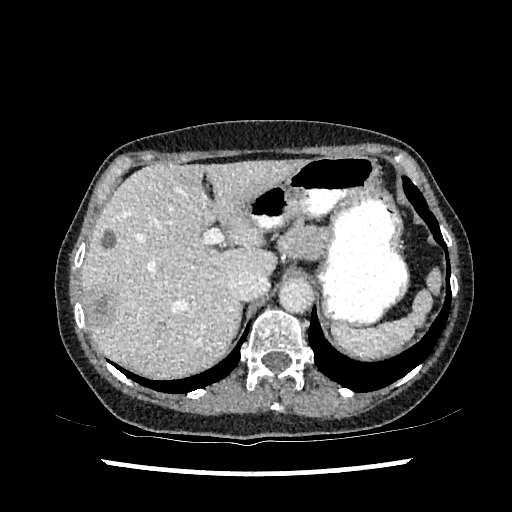

CT slice. <segmentation>
  <hepatic_lesion>{"x1": 179, "y1": 170, "x2": 195, "y2": 188}, {"x1": 157, "y1": 322, "x2": 165, "y2": 332}, {"x1": 84, "y1": 286, "x2": 116, "y2": 327}, {"x1": 100, "y1": 231, "x2": 115, "y2": 248}</hepatic_lesion>
  <liver>{"x1": 82, "y1": 161, "x2": 300, "y2": 377}</liver>
</segmentation>